Slice 92/155; Brain; Image width 240 mm
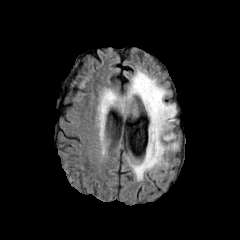
FLAIR MRI.
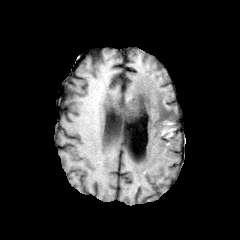
Same slice, T1-weighted MR.
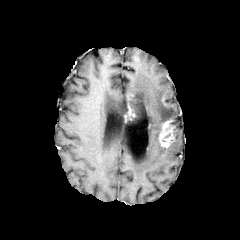
Post-contrast T1-weighted MRI.
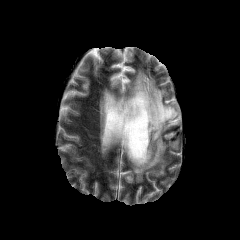
T2-weighted MR image.
edema:
  - bbox=[99, 69, 177, 181]
enhancing_tumor:
  - bbox=[162, 120, 171, 127]
  - bbox=[124, 103, 134, 117]
non-enhancing_tumor_core:
  - bbox=[125, 95, 135, 113]
  - bbox=[158, 104, 171, 117]
  - bbox=[138, 95, 152, 113]